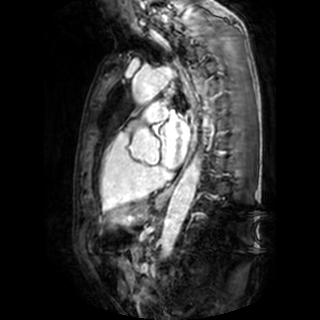

320x320, MRI
<segmentation>
  <left_atrium>(x1=160, y1=114, x2=189, y2=168)</left_atrium>
</segmentation>